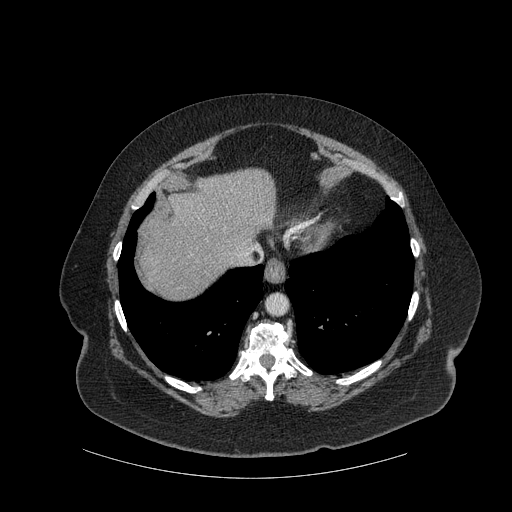

Abdomen. Computed tomography.
8 bone regions appear at [391, 193, 402, 203], [229, 323, 312, 399], [115, 301, 126, 330], [411, 239, 419, 256], [113, 242, 121, 260], [336, 361, 380, 384], [408, 292, 418, 319], [165, 377, 200, 392]. The liver appears at [140, 169, 275, 300]. 2 lung regions are bounded by [285, 197, 413, 374], [118, 193, 263, 379].